T2-weighted MR image.
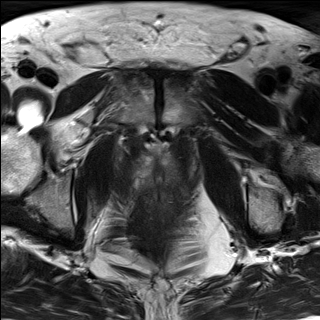
ADC MR image.
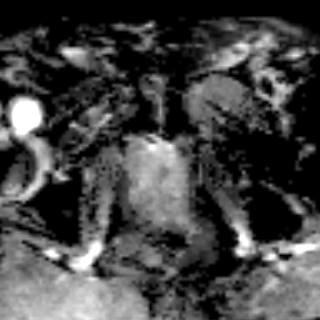
Pelvis
Segmented structures:
- prostate transition zone: 133 156 178 189